CT image | Image size 512x512 | Abdomen 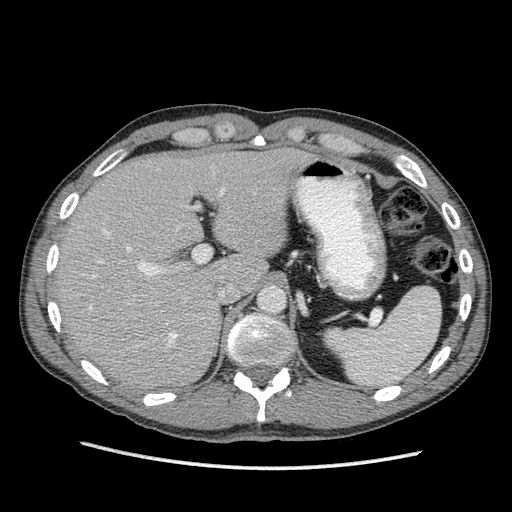
Annotated regions:
- liver: box(54, 146, 324, 393)